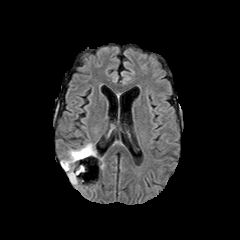
FLAIR MR image.
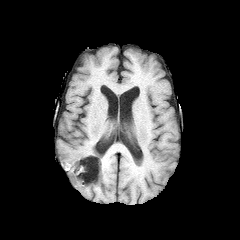
T1-weighted magnetic resonance of the same slice.
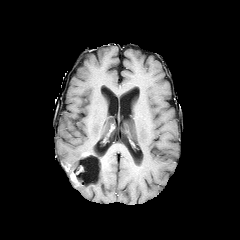
Post-contrast T1-weighted magnetic resonance.
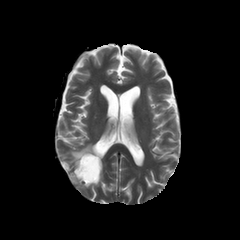
T2-weighted MR.
Brain
The edema appears at <box>61,143,103,170</box>. The non-enhancing tumor core is bounded by <box>66,146,97,179</box>.